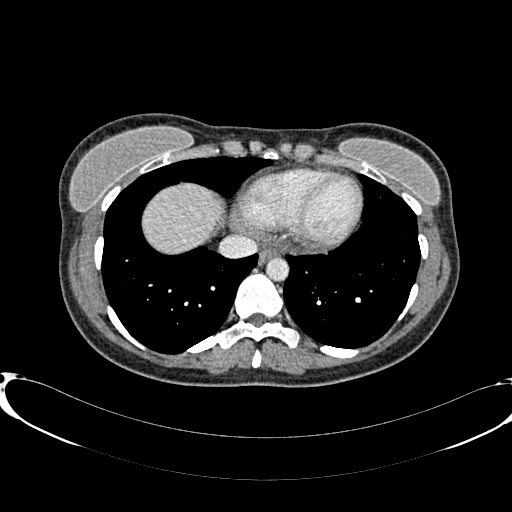 CT image

{
  "liver": [
    "left=144, top=185, right=220, bottom=252"
  ]
}